FLAIR MRI.
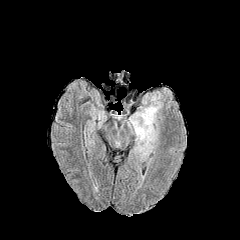
T1-weighted MR.
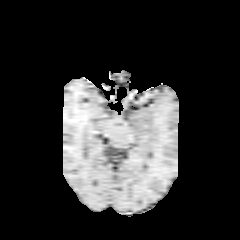
Post-contrast T1-weighted MR image.
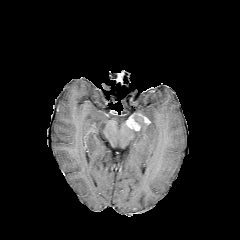
T2-weighted MR.
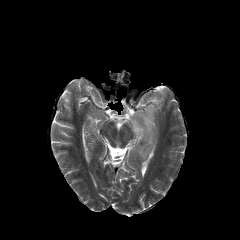
240x240
Segmented structures:
- enhancing tumor: region(126, 111, 151, 132)
- edema: region(130, 91, 163, 161)